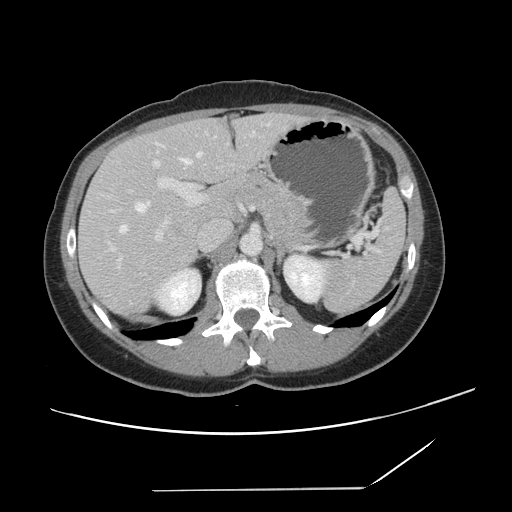

512x512, CT scan slice

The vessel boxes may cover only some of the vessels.
Most prominent 15 of 20 hepatic vessel regions: box(109, 245, 115, 250); box(155, 230, 162, 239); box(195, 201, 200, 203); box(118, 258, 120, 268); box(186, 203, 190, 205); box(197, 152, 202, 156); box(158, 178, 191, 194); box(120, 226, 126, 232); box(181, 159, 191, 164); box(110, 210, 114, 211); box(153, 161, 158, 166); box(136, 201, 149, 212); box(164, 220, 168, 224); box(154, 142, 164, 147); box(251, 131, 254, 136).